Slice 20 of 27. Magnetic resonance. 33x52. Hippocampus.

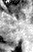 The posterior hippocampus is at left=13, top=43, right=17, bottom=46.